Pelvis, CT image, Field of view 378x378 mm
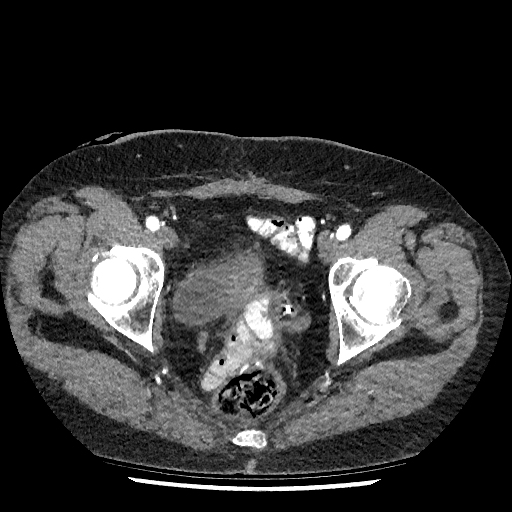

The urinary bladder appears at left=172, top=246, right=264, bottom=326.